512x512 px, Computed tomography 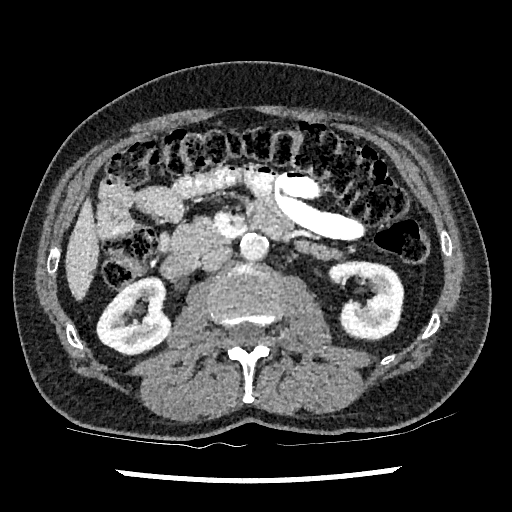

<segmentation>
  <liver>bbox=[66, 199, 98, 300]</liver>
  <kidney>bbox=[330, 262, 402, 337]; bbox=[97, 279, 170, 353]</kidney>
</segmentation>